Field of view 240x240 mm, Brain
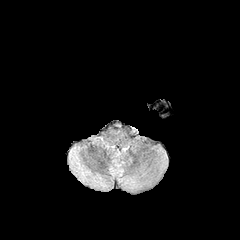
FLAIR MRI.
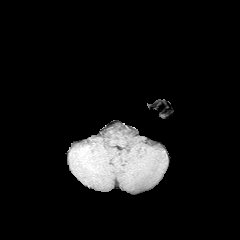
Same slice, T1-weighted MR image.
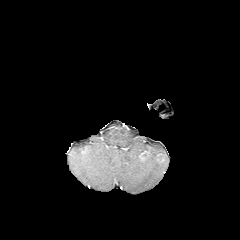
Post-contrast T1-weighted magnetic resonance of the same slice.
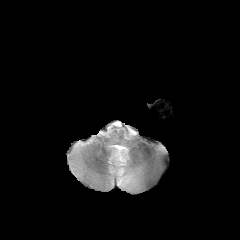
T2-weighted MRI of the same slice.
Edema at rect(109, 143, 138, 186).